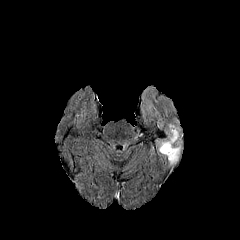
FLAIR MR image.
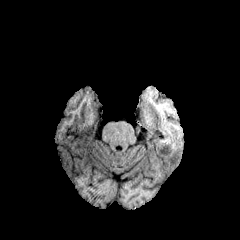
T1-weighted MR.
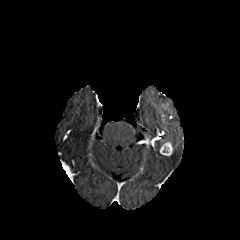
Post-contrast T1-weighted MR image.
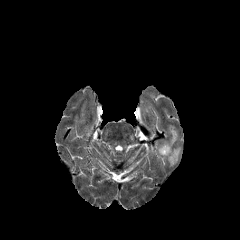
Same slice, T2-weighted MR.
Brain
enhancing tumor: (x1=159, y1=141, x2=173, y2=156) | edema: (x1=155, y1=124, x2=182, y2=167)